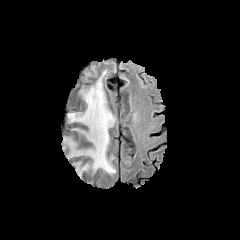
FLAIR MR.
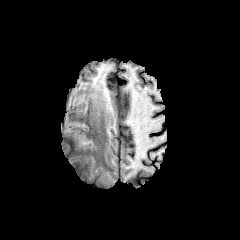
T1-weighted MR.
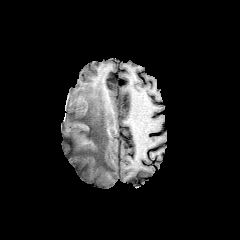
Post-contrast T1-weighted magnetic resonance.
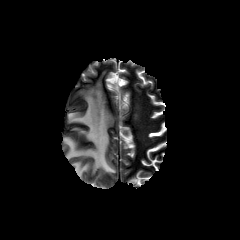
T2-weighted magnetic resonance of the same slice.
240x240 px | Brain
<segmentation>
  <edema>65 78 115 175</edema>
</segmentation>